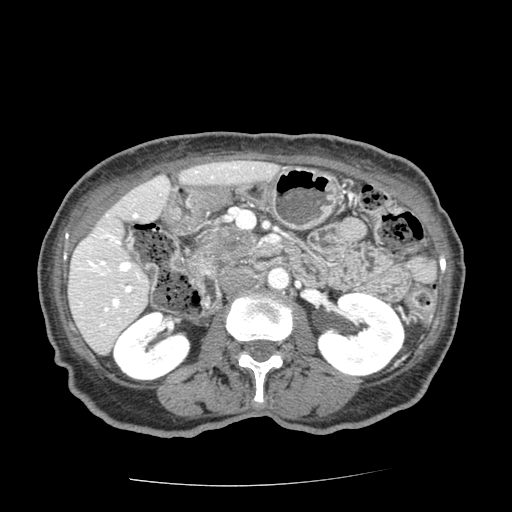
CT slice
{
  "pancreatic_tumor": [
    "x1=212 y1=228 x2=252 y2=258"
  ],
  "pancreas": [
    "x1=195 y1=232 x2=259 y2=270",
    "x1=215 y1=224 x2=241 y2=233"
  ]
}